FLAIR magnetic resonance.
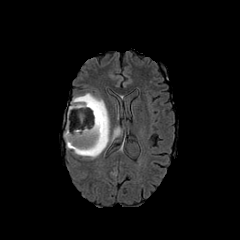
T1-weighted magnetic resonance.
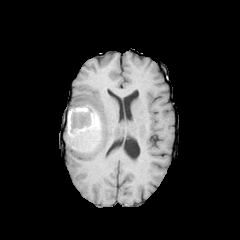
Post-contrast T1-weighted magnetic resonance.
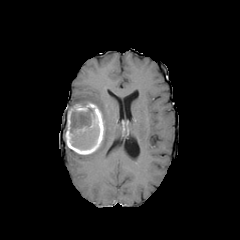
T2-weighted magnetic resonance.
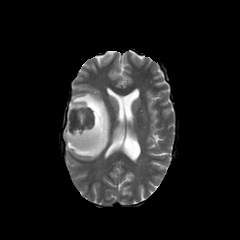
Findings:
* edema: box=[111, 126, 121, 141]; box=[69, 92, 110, 159]
* non-enhancing tumor core: box=[70, 107, 95, 147]; box=[78, 100, 92, 107]
* enhancing tumor: box=[79, 136, 90, 144]; box=[65, 103, 104, 154]